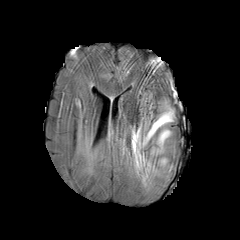
FLAIR MRI.
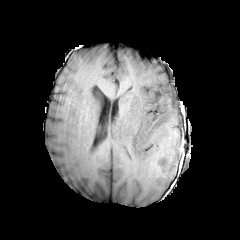
T1-weighted MR image.
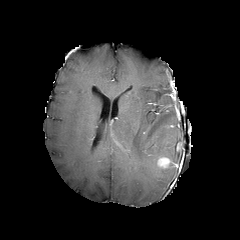
Same slice, post-contrast T1-weighted MRI.
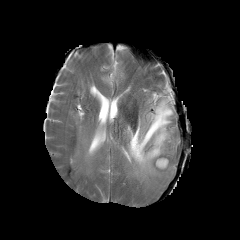
T2-weighted MR image.
The enhancing tumor is located at (x1=158, y1=158, x2=167, y2=166). The edema lies within (x1=123, y1=98, x2=174, y2=176).